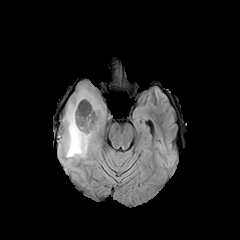
FLAIR MR image.
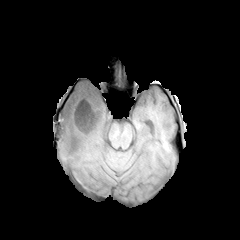
T1-weighted magnetic resonance.
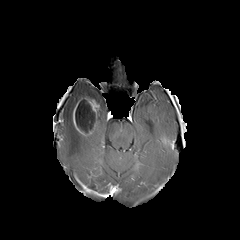
Post-contrast T1-weighted MRI of the same slice.
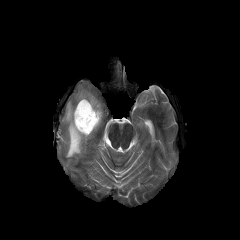
Same slice, T2-weighted MR image.
Brain
{"enhancing_tumor": ["<box>85,98,99,122</box>"], "edema": ["<box>60,87,105,163</box>"], "non-enhancing_tumor_core": ["<box>74,96,97,135</box>"]}